512x512 | CT slice | Field of view 390 mm wide, 2.50 mm slice spacing
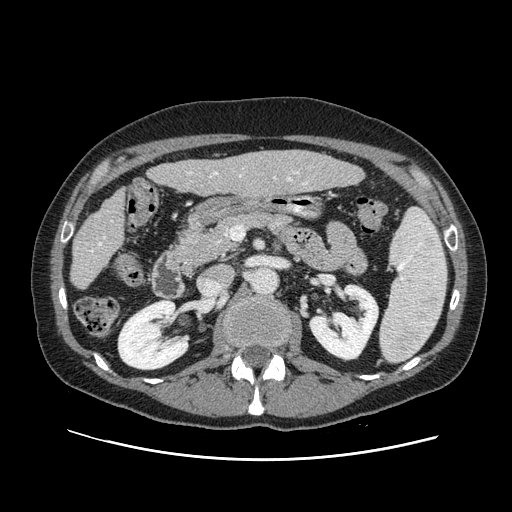 The pancreas is at box(171, 211, 292, 275).